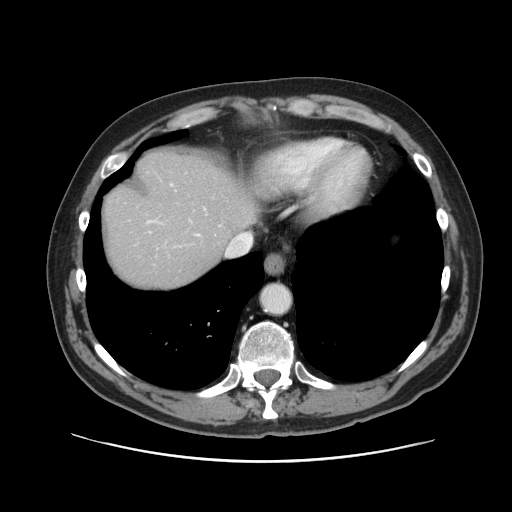 512x512 px, CT image
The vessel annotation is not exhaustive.
Hepatic vessel: bounding box l=147, t=221, r=154, b=222.